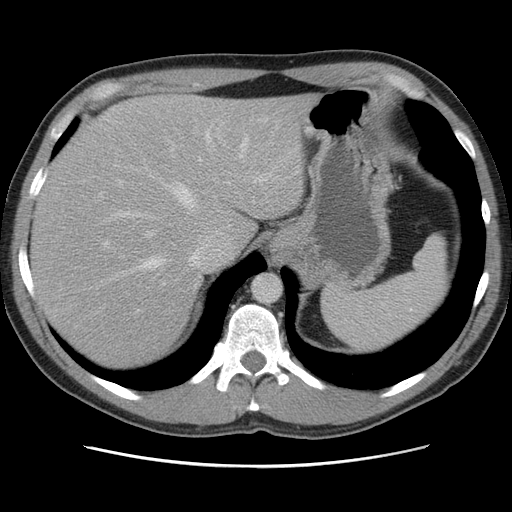
CT image.

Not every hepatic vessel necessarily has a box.
<segmentation partial="true">
  <hepatic_vessel shown="15" total="17">x1=104 y1=242 x2=108 y2=246, x1=227 y1=182 x2=229 y2=183, x1=119 y1=180 x2=121 y2=183, x1=106 y1=212 x2=139 y2=221, x1=146 y1=165 x2=196 y2=208, x1=161 y1=281 x2=164 y2=284, x1=147 y1=232 x2=153 y2=237, x1=209 y1=149 x2=214 y2=152, x1=205 y1=130 x2=210 y2=143, x1=168 y1=140 x2=175 y2=151, x1=199 y1=158 x2=201 y2=160, x1=139 y1=257 x2=164 y2=269, x1=259 y1=118 x2=267 y2=122, x1=251 y1=119 x2=252 y2=124, x1=240 y1=136 x2=248 y2=161</hepatic_vessel>
</segmentation>